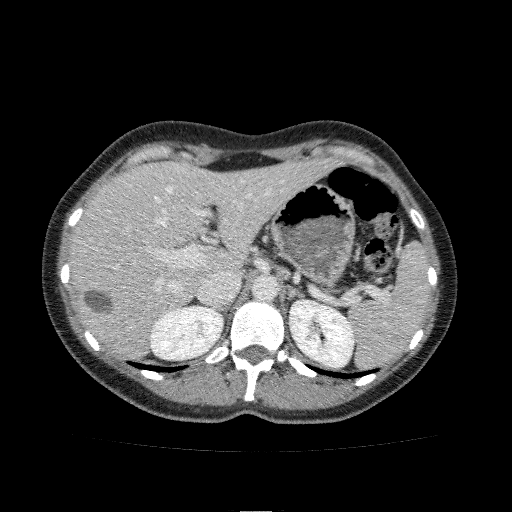 CT slice
2 kidney regions are bounded by {"x1": 150, "y1": 306, "x2": 222, "y2": 360}, {"x1": 289, "y1": 300, "x2": 353, "y2": 367}. The liver is located at {"x1": 69, "y1": 156, "x2": 337, "y2": 357}.